MR image. Image size 37x52. 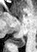

Posterior hippocampus = 12, 38, 24, 47.